FLAIR MR image.
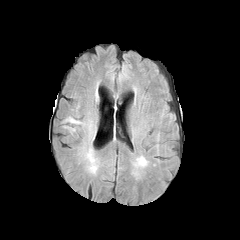
T1-weighted MR image.
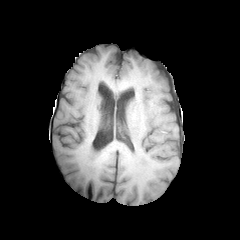
Post-contrast T1-weighted magnetic resonance.
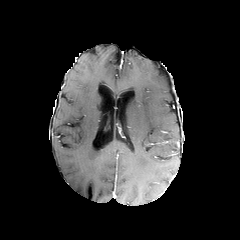
T2-weighted MRI.
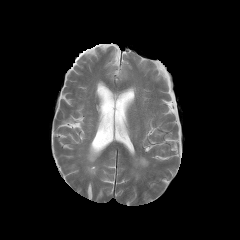
Brain
Edema: x1=133, y1=156, x2=149, y2=168.